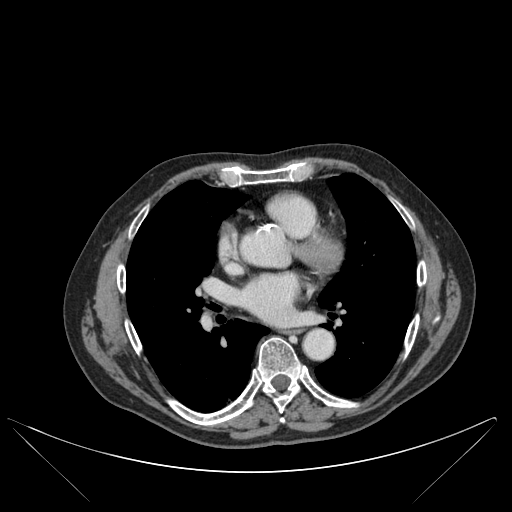

CT scan slice | Thorax
8 bone regions are located at [x1=397, y1=204, x2=412, y2=223], [x1=117, y1=265, x2=125, y2=292], [x1=130, y1=208, x2=147, y2=234], [x1=125, y1=321, x2=141, y2=353], [x1=224, y1=164, x2=303, y2=185], [x1=405, y1=315, x2=419, y2=355], [x1=417, y1=261, x2=426, y2=285], [x1=168, y1=338, x2=356, y2=425]. 2 lung regions are located at [x1=315, y1=173, x2=415, y2=397], [x1=126, y1=180, x2=269, y2=412].